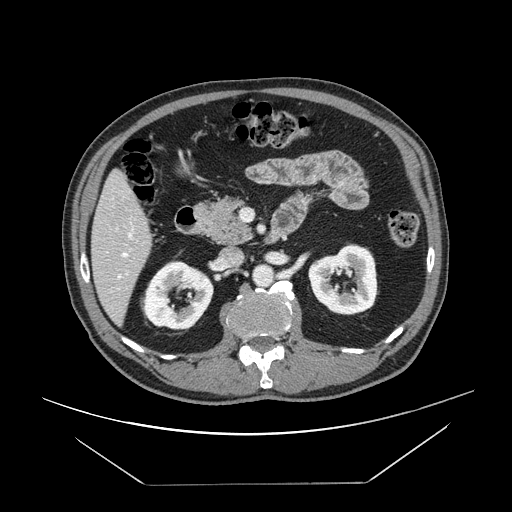

CT
Pancreas — {"x1": 195, "y1": 197, "x2": 253, "y2": 245}.